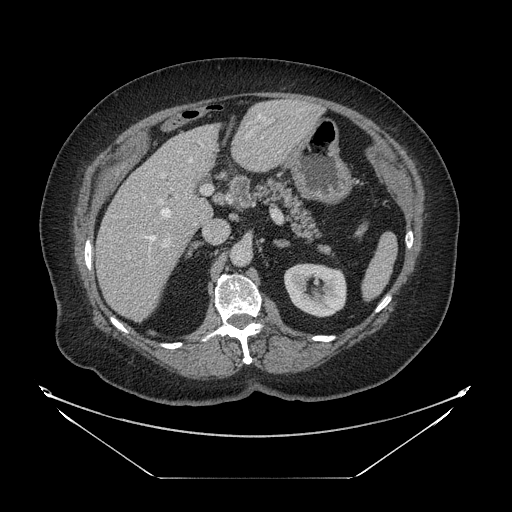 CT image
Segmented structures:
- pancreas: 253 179 319 242, 318 246 330 255